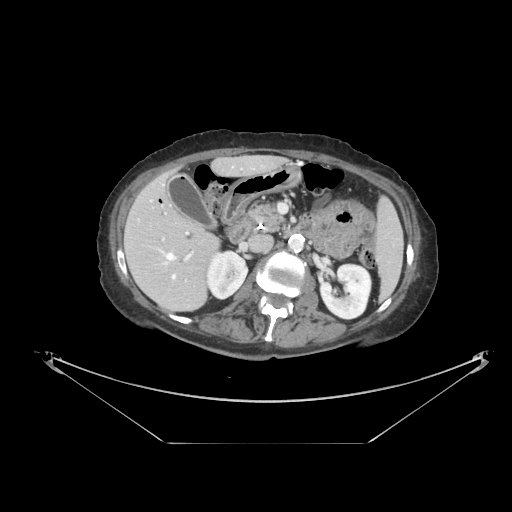
CT scan slice, Abdomen, Image size 512x512
Pancreatic tumor — (265,207,280,228).
Pancreas — (250,203,284,232).